Slice 43/141; CT scan slice; 512x512 px

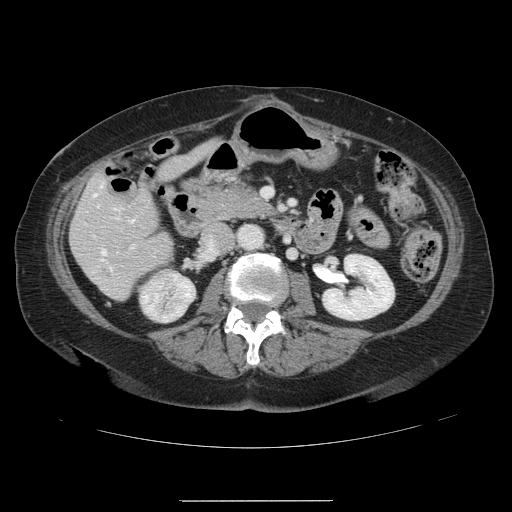 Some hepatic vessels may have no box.
8 hepatic vessel regions are bounded by x1=112, y1=206, x2=120, y2=211; x1=101, y1=249, x2=105, y2=253; x1=110, y1=266, x2=110, y2=269; x1=129, y1=244, x2=134, y2=247; x1=100, y1=181, x2=104, y2=186; x1=93, y1=194, x2=96, y2=195; x1=97, y1=204, x2=98, y2=205; x1=130, y1=219, x2=133, y2=222.